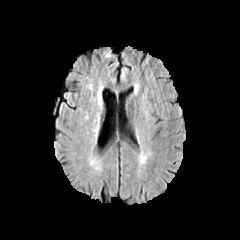
FLAIR MR.
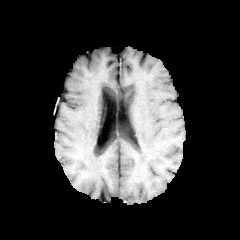
Same slice, T1-weighted MR.
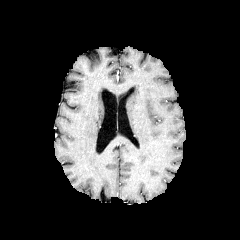
Post-contrast T1-weighted MRI of the same slice.
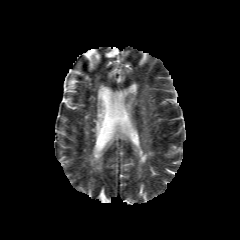
T2-weighted MR.
Brain, Image size 240x240
edema:
  - bbox=[139, 152, 146, 162]